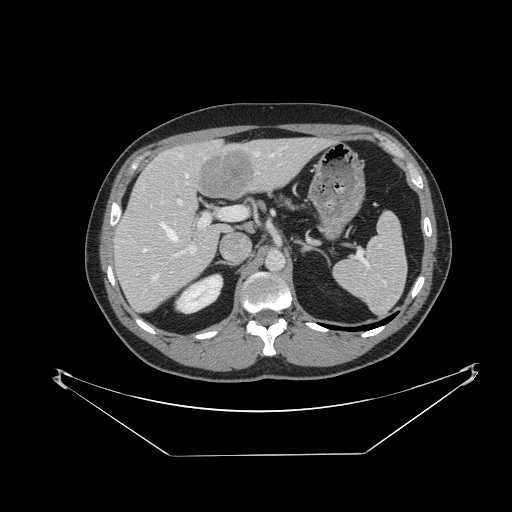
Abdomen, CT

Spleen at [x1=333, y1=212, x2=406, y2=313].